FLAIR MRI.
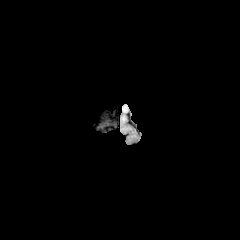
T1-weighted MRI.
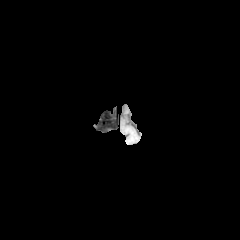
Post-contrast T1-weighted MRI.
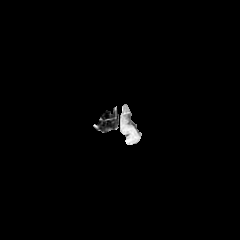
T2-weighted MR image.
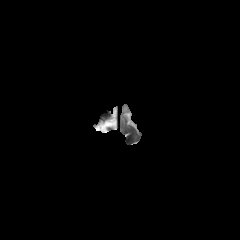
The edema is at 120,104,129,123.